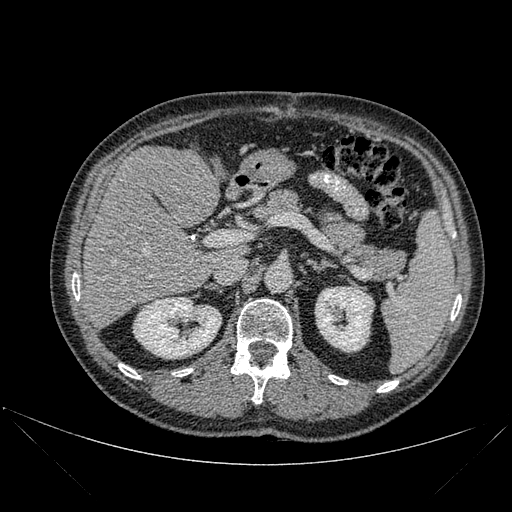
Computed tomography, Image size 512x512
Kidney at box=[315, 287, 374, 351]; box=[133, 297, 221, 358].
Bone at box=[72, 273, 79, 300]; box=[118, 363, 140, 378]; box=[377, 380, 398, 392]; box=[172, 368, 192, 376]; box=[451, 294, 461, 320]; box=[231, 299, 292, 403]; box=[329, 375, 347, 384].
Liver at box=[81, 146, 220, 328]; box=[215, 171, 228, 179].